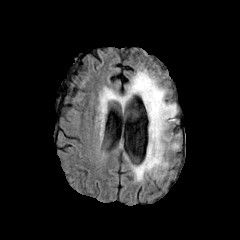
FLAIR MR.
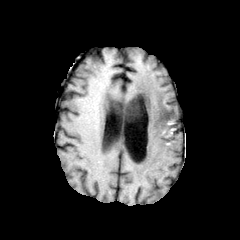
T1-weighted magnetic resonance of the same slice.
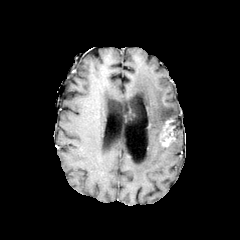
Post-contrast T1-weighted magnetic resonance.
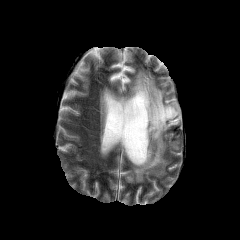
T2-weighted magnetic resonance.
Head. 240x240.
non-enhancing_tumor_core:
  - 138 94 149 106
edema:
  - 100 69 178 182